Slice index 39. 512x512. CT slice.
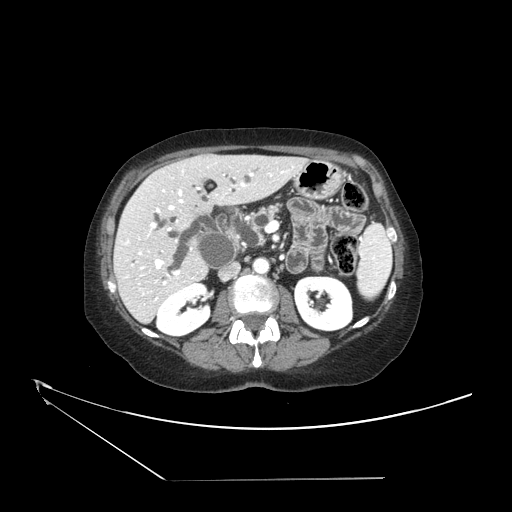 Pancreas: 252,205,279,229; 271,256,293,271.